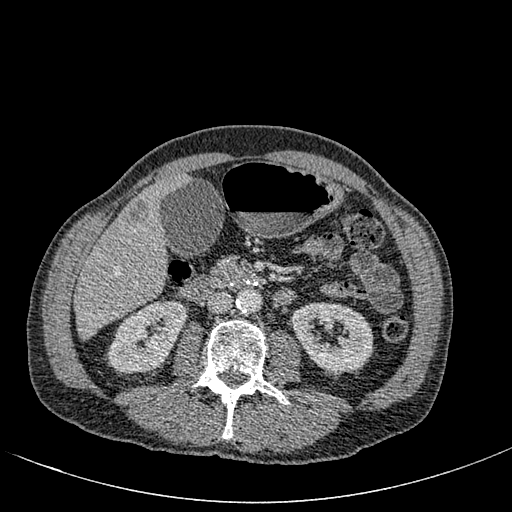
CT slice

Liver lesion: 125 200 150 225.
Liver: 75 174 189 338.
Kidney: 291 299 372 374, 108 301 186 372.